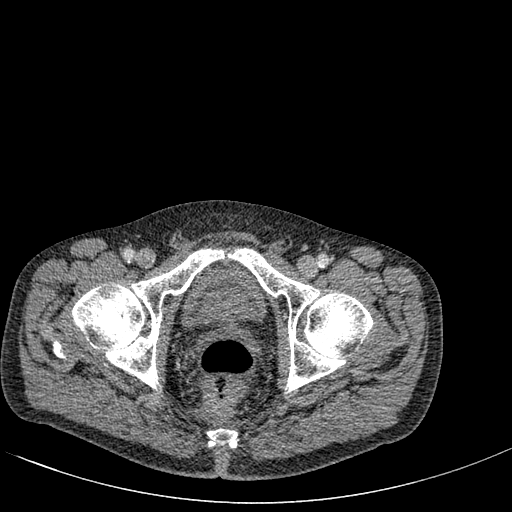 CT scan slice; Lower abdomen

The urinary bladder is at x1=178 y1=258 x2=267 y2=329.